CT slice

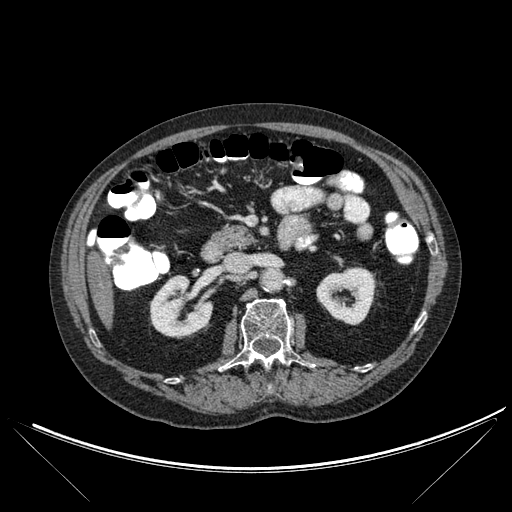 liver:
  - [87,252,113,329]
bone:
  - [224,299,291,367]
  - [414,317,424,330]
kidney:
  - [317,268,374,324]
  - [150,275,212,336]